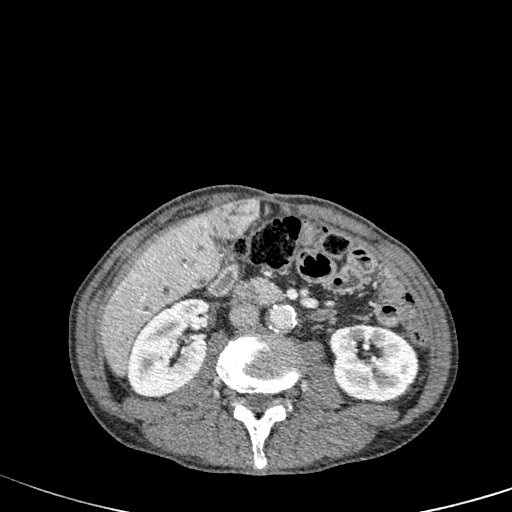

CT image, Abdomen

2 kidney regions are located at x1=127 y1=299 x2=208 y2=396, x1=331 y1=325 x2=417 y2=400. The focal liver lesion is located at x1=203 y1=198 x2=259 y2=238. The liver lies within x1=101 y1=209 x2=221 y2=377.